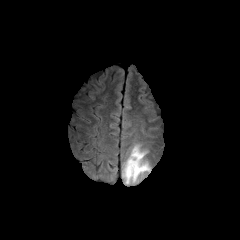
FLAIR MR image.
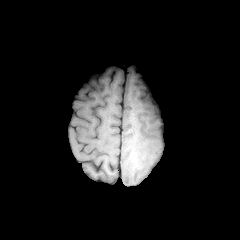
T1-weighted MR.
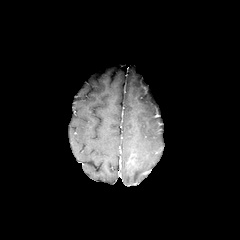
Post-contrast T1-weighted MR.
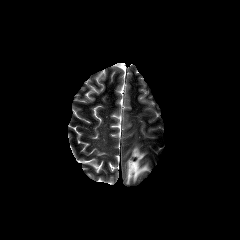
T2-weighted MRI.
Head.
Segmented structures:
• enhancing tumor: rect(128, 154, 136, 169)
• edema: rect(122, 144, 150, 185)